Computed tomography. Field of view 466x466 mm.
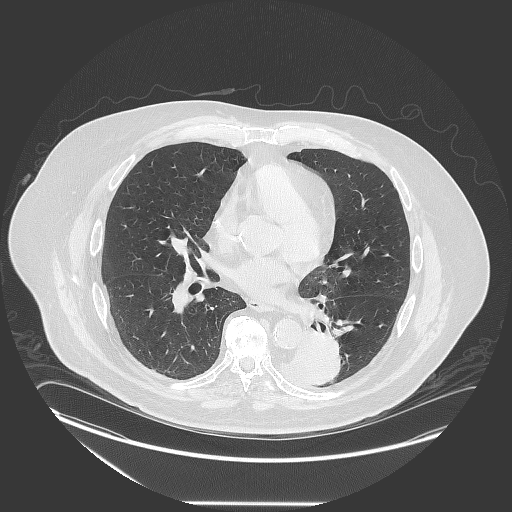
lung_tumor:
  - left=280, top=328, right=346, bottom=387